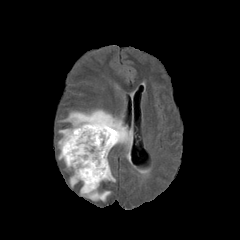
FLAIR magnetic resonance.
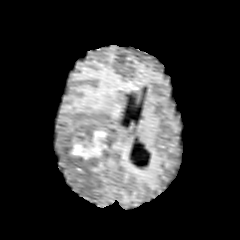
T1-weighted magnetic resonance.
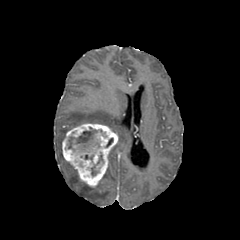
Same slice, post-contrast T1-weighted MR image.
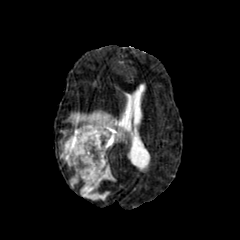
Same slice, T2-weighted MR.
240x240 px.
Segmented structures:
- edema: [x1=69, y1=177, x2=78, y2=187], [x1=103, y1=166, x2=115, y2=181], [x1=64, y1=110, x2=132, y2=144], [x1=80, y1=185, x2=110, y2=200]
- non-enhancing tumor core: [x1=76, y1=131, x2=93, y2=143]
- enhancing tumor: [x1=60, y1=121, x2=118, y2=188]